Abdomen | 512x512 px | Slice 494/671 | CT scan slice

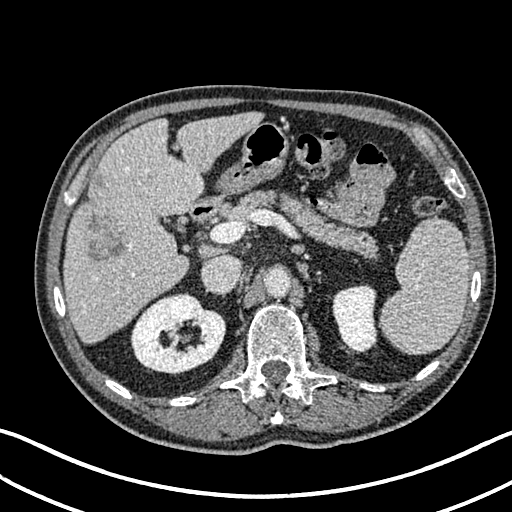

The liver is at x1=65, y1=112, x2=262, y2=342. 2 hepatic lesion regions are located at x1=94, y1=175, x2=102, y2=186; x1=88, y1=212, x2=126, y2=259. 2 kidney regions are located at x1=132, y1=294, x2=224, y2=372; x1=333, y1=286, x2=375, y2=350.